CT
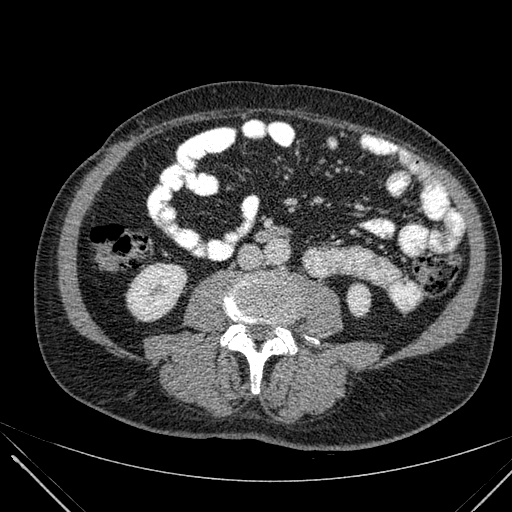 Kidney = left=127, top=264, right=186, bottom=320; left=348, top=284, right=370, bottom=314.